Computed tomography; Image width 363 mm
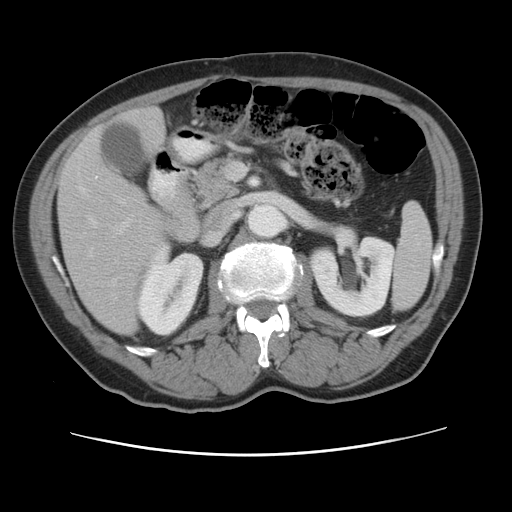

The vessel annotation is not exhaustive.
3 hepatic vessel regions are located at l=149, t=236, r=155, b=241; l=113, t=294, r=116, b=299; l=116, t=220, r=129, b=233.